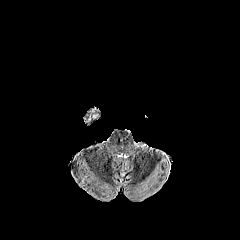
FLAIR MR image.
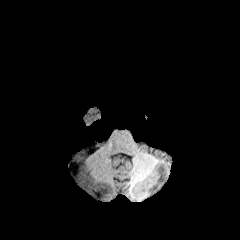
Same slice, T1-weighted MR image.
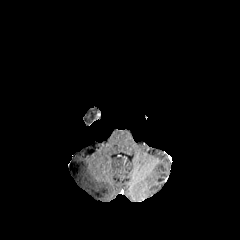
Post-contrast T1-weighted MRI.
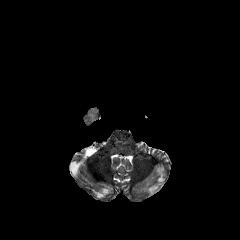
T2-weighted MR.
The edema is at x1=83, y1=112, x2=91, y2=123.